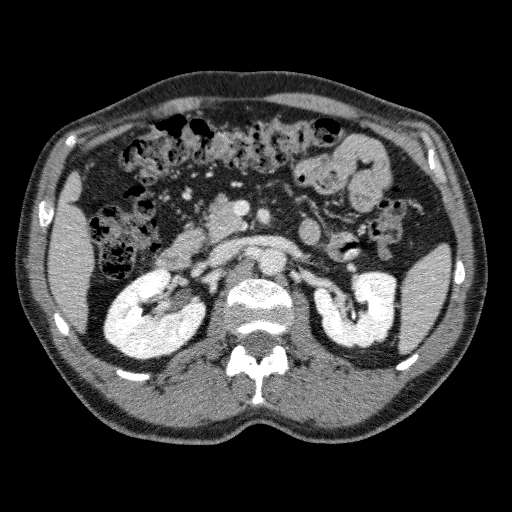 CT; Liver

Segmented structures:
• liver: bbox=[49, 171, 93, 330]
• kidney: bbox=[315, 273, 395, 346]; bbox=[105, 269, 204, 357]